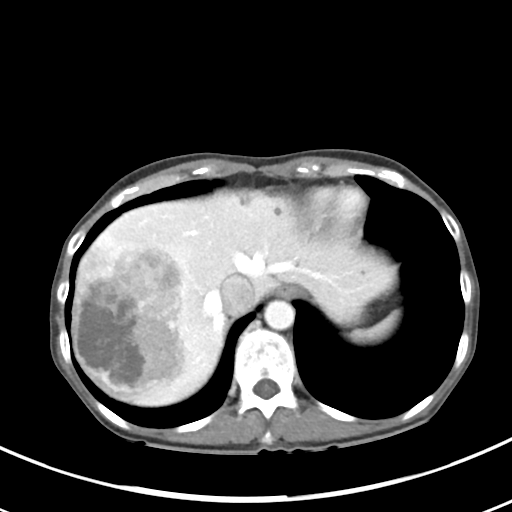 CT scan slice. 512x512 px. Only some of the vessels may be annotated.
5 hepatic vessel regions appear at 234:253:263:272, 205:292:219:314, 215:317:219:325, 194:357:200:362, 272:262:291:270. The liver tumor is at 73:239:189:403.